Image size 512x512, Liver, Image width 358 mm, Slice 600/685, CT
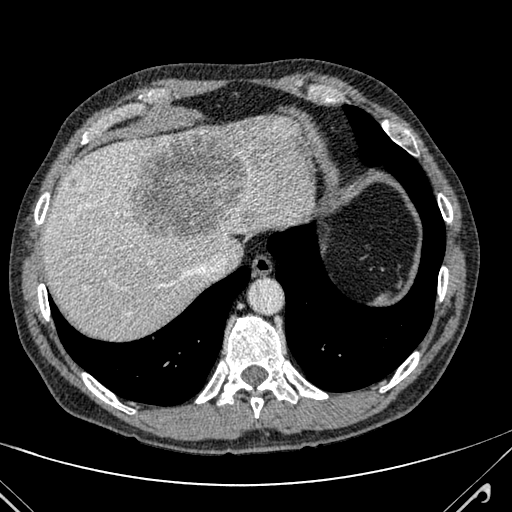 liver: 45, 116, 314, 338 | hepatic lesion: 132, 134, 245, 245; 244, 211, 256, 222